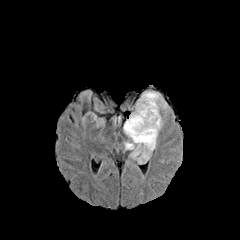
FLAIR MR.
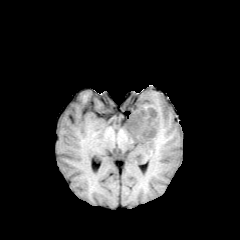
T1-weighted magnetic resonance.
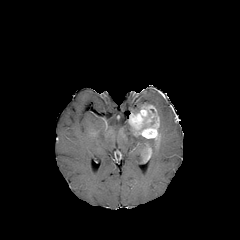
Post-contrast T1-weighted MR image.
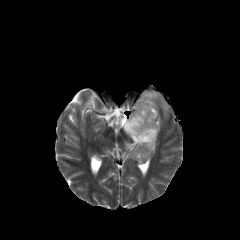
T2-weighted MRI of the same slice.
Brain.
2 edema regions are located at 134:90:171:135, 123:120:158:164. 2 non-enhancing tumor core regions appear at 139:145:146:161, 126:120:133:135. 2 enhancing tumor regions are located at 142:146:151:162, 128:105:159:138.